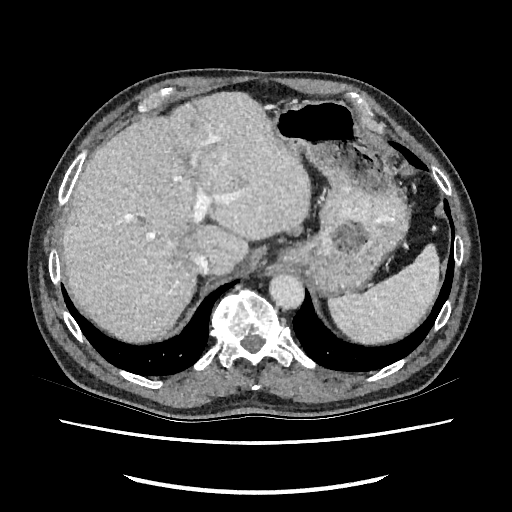

Image size 512x512, Abdomen, CT image
Liver lesion: bounding box 179,151,188,160; 190,120,197,133; 180,236,197,264.
Liver: bounding box 62,92,308,338.